Slice 25/38, CT image
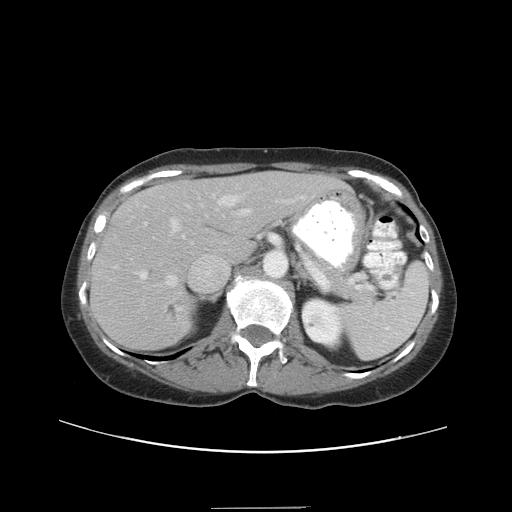

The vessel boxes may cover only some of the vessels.
9 hepatic vessel regions appear at box=[144, 222, 146, 224]; box=[136, 271, 146, 278]; box=[182, 235, 184, 237]; box=[171, 219, 179, 232]; box=[213, 195, 214, 197]; box=[276, 200, 277, 202]; box=[218, 196, 237, 205]; box=[167, 275, 176, 285]; box=[239, 209, 250, 215].